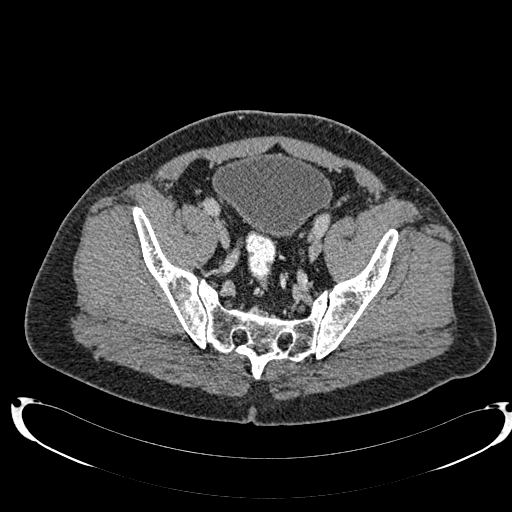

Lower abdomen; CT image
Urinary bladder: bounding box 213, 152, 331, 237.